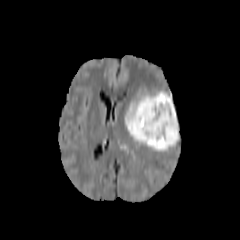
FLAIR MRI.
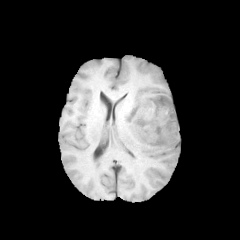
T1-weighted MR image of the same slice.
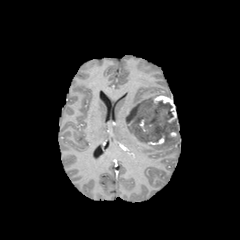
Post-contrast T1-weighted MRI.
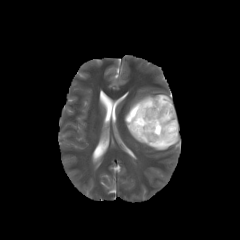
T2-weighted MR.
Head.
3 edema regions are located at x1=126, y1=86, x2=170, y2=117; x1=124, y1=118, x2=146, y2=143; x1=150, y1=121, x2=180, y2=150. The non-enhancing tumor core appears at x1=126, y1=99, x2=178, y2=147. 3 enhancing tumor regions are bounded by x1=139, y1=119, x2=145, y2=131; x1=153, y1=95, x2=177, y2=122; x1=147, y1=133, x2=164, y2=144.